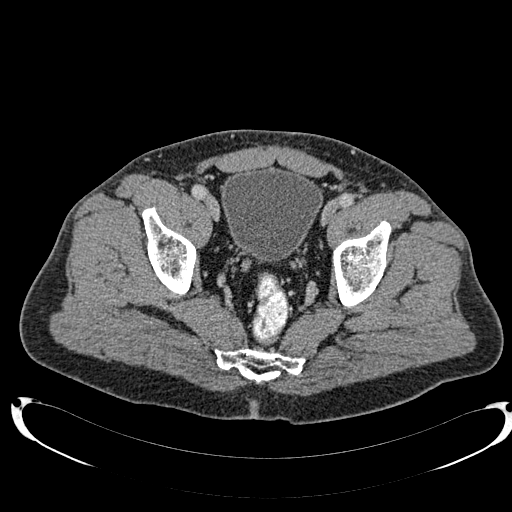
CT slice
{
  "urinary_bladder": [
    "box(222, 165, 322, 262)"
  ]
}